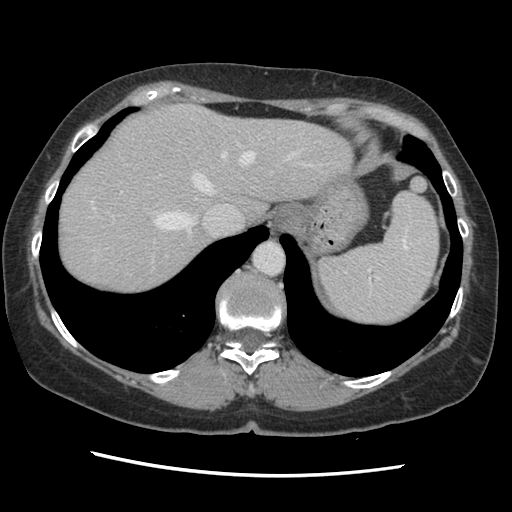 Computed tomography; 512x512 px
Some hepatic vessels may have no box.
hepatic vessel: box=[222, 151, 226, 158]; box=[302, 163, 305, 164]; box=[240, 151, 254, 164]; box=[155, 211, 197, 233]; box=[270, 172, 271, 173]; box=[286, 152, 298, 159]; box=[237, 143, 239, 145]; box=[193, 174, 212, 193]